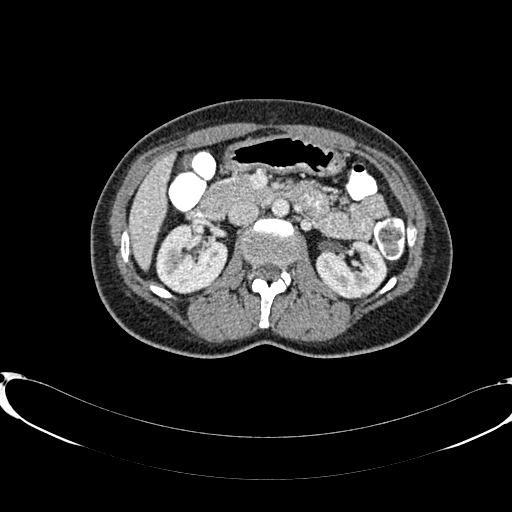

512x512 px. CT.

kidney: 317:243:385:296, 157:227:226:291 | liver: 128:152:175:268